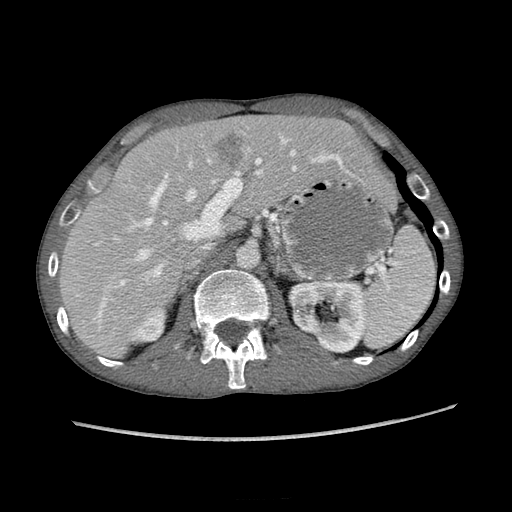
CT slice | Image size 512x512

Findings:
- kidney: left=290, top=282, right=367, bottom=351; left=133, top=310, right=162, bottom=340
- liver: left=57, top=117, right=377, bottom=356
- liver lesion: left=215, top=136, right=245, bottom=165